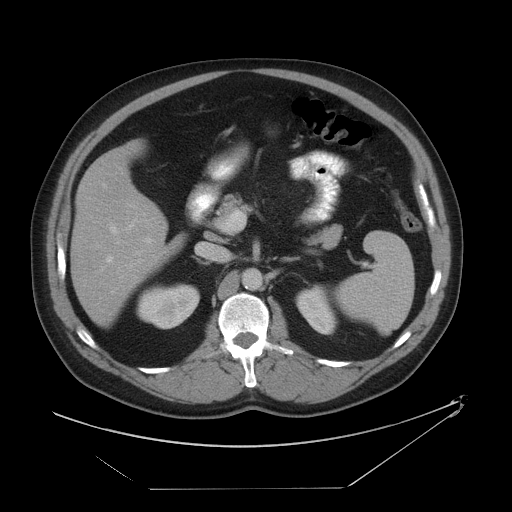 CT slice. Segmented structures:
• spleen: <box>336,230,415,333</box>